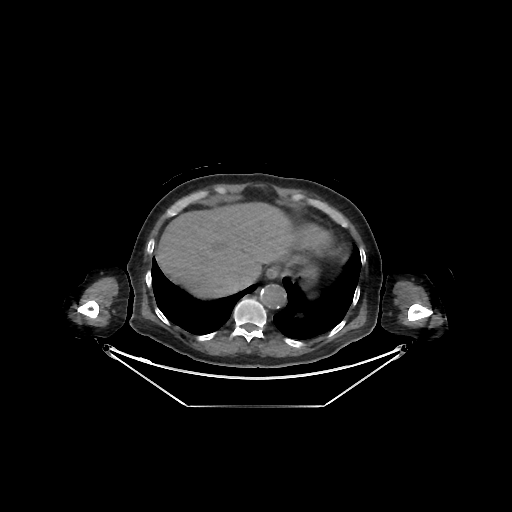

CT image | Image size 512x512
- liver: (x1=157, y1=203, x2=293, y2=297)
- bone: (x1=285, y1=339, x2=302, y2=346), (x1=146, y1=272, x2=151, y2=286), (x1=155, y1=308, x2=168, y2=324), (x1=360, y1=249, x2=365, y2=262), (x1=408, y1=304, x2=432, y2=321), (x1=78, y1=300, x2=98, y2=318), (x1=147, y1=240, x2=153, y2=252), (x1=329, y1=321, x2=345, y2=336), (x1=353, y1=289, x2=359, y2=304), (x1=232, y1=299, x2=265, y2=341), (x1=198, y1=333, x2=215, y2=340)
- lung: (x1=273, y1=243, x2=361, y2=340), (x1=151, y1=257, x2=260, y2=334)